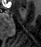

Medial temporal lobe. Magnetic resonance. Anterior hippocampus: bounding box (x1=21, y1=7, x2=24, y2=11).